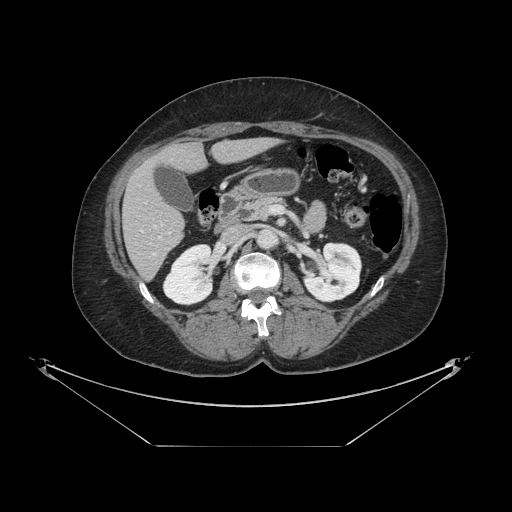

CT scan slice; 512x512 px
pancreas:
  - 248,196,283,220